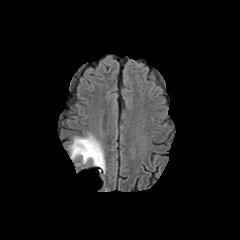
FLAIR magnetic resonance.
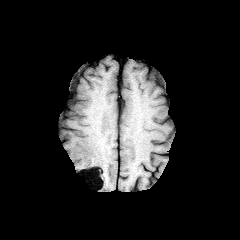
Same slice, T1-weighted MR.
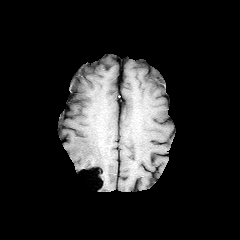
Post-contrast T1-weighted MR.
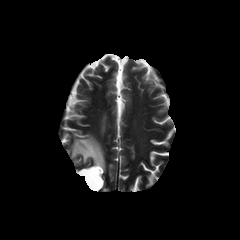
Same slice, T2-weighted magnetic resonance.
Non-enhancing tumor core: bounding box [82, 150, 103, 173].
Edema: bounding box [69, 132, 106, 176].